MRI, Hippocampus
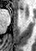
The anterior hippocampus is bounded by left=19, top=9, right=22, bottom=12.